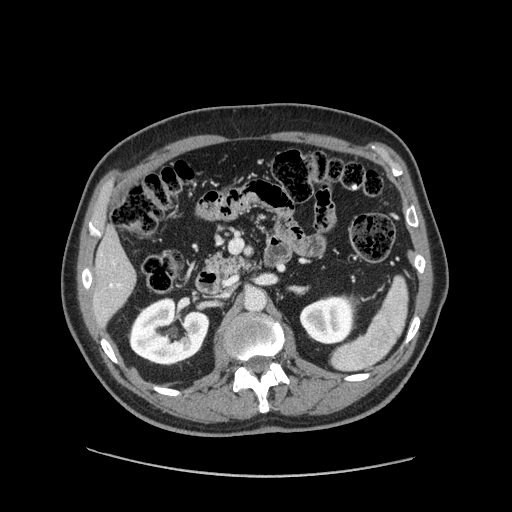
CT image.
Pancreas: bounding box l=207, t=255, r=253, b=280.